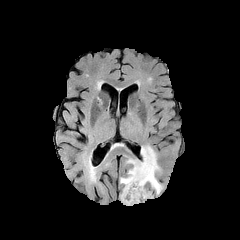
FLAIR MRI.
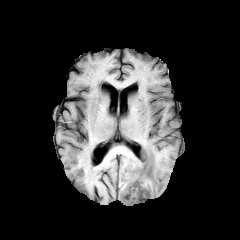
T1-weighted MR image.
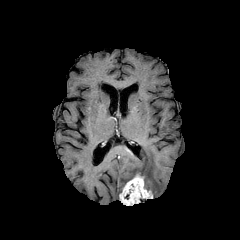
Post-contrast T1-weighted MR of the same slice.
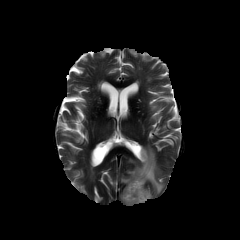
Same slice, T2-weighted MR image.
Head.
Annotated regions:
- enhancing tumor: box=[120, 173, 152, 205]
- edema: box=[120, 145, 163, 194]